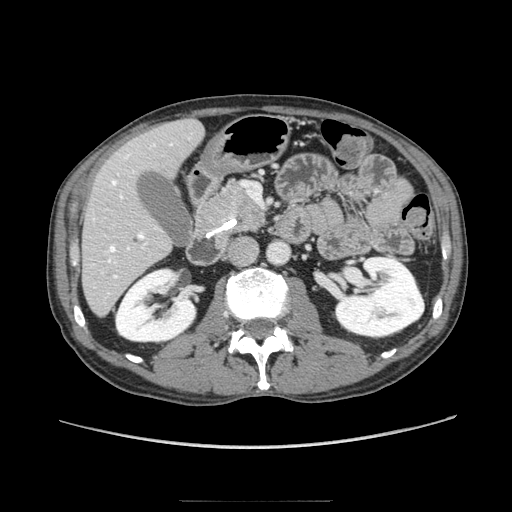

CT
The pancreas lies within box=[195, 182, 265, 231].